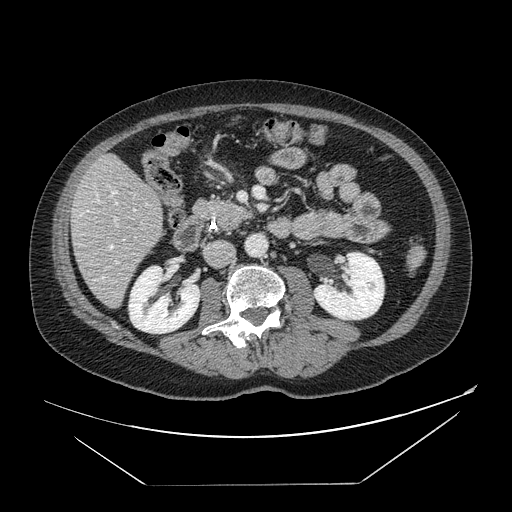 CT image
Pancreas at bbox(195, 199, 252, 231).